240x240. Head.
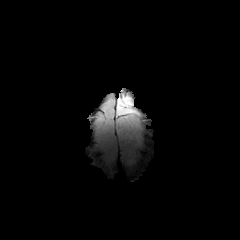
FLAIR MR.
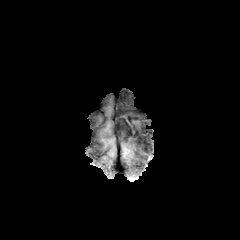
T1-weighted magnetic resonance.
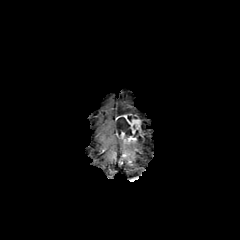
Post-contrast T1-weighted magnetic resonance.
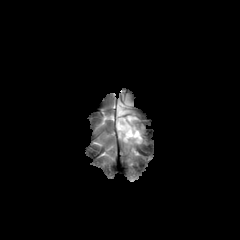
T2-weighted MRI.
<segmentation>
  <edema>bbox=[117, 96, 132, 113]</edema>
  <enhancing_tumor>bbox=[115, 114, 144, 141]</enhancing_tumor>
  <non-enhancing_tumor_core>bbox=[115, 117, 132, 136]</non-enhancing_tumor_core>
</segmentation>